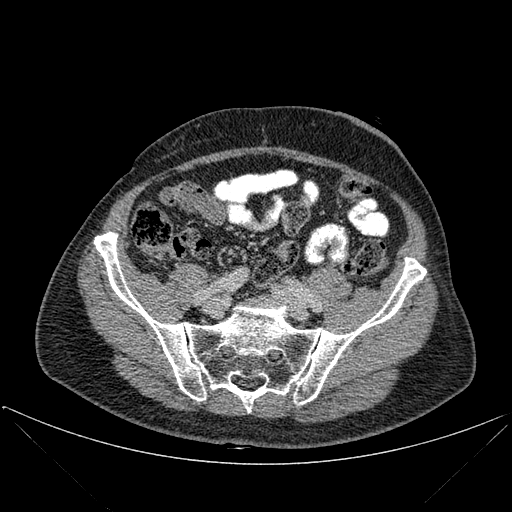

CT scan slice
Annotated regions:
• bone: rect(94, 232, 426, 412)